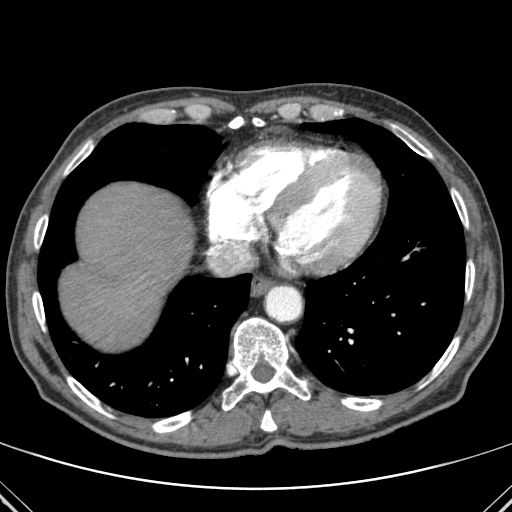 CT
liver: bbox(60, 183, 195, 350) | bone: bbox(341, 397, 381, 411); bbox(222, 318, 310, 410); bbox(451, 189, 468, 227); bbox(261, 410, 276, 431); bbox(152, 412, 191, 432); bbox(402, 131, 432, 158); bbox(67, 377, 110, 416); bbox(64, 141, 93, 174); bbox(229, 116, 244, 128); bbox(34, 215, 47, 248); bbox(465, 261, 474, 298); bbox(32, 292, 44, 328); bbox(252, 118, 264, 126); bbox(430, 337, 459, 378) | lung: bbox(295, 118, 465, 395); bbox(38, 123, 251, 417)